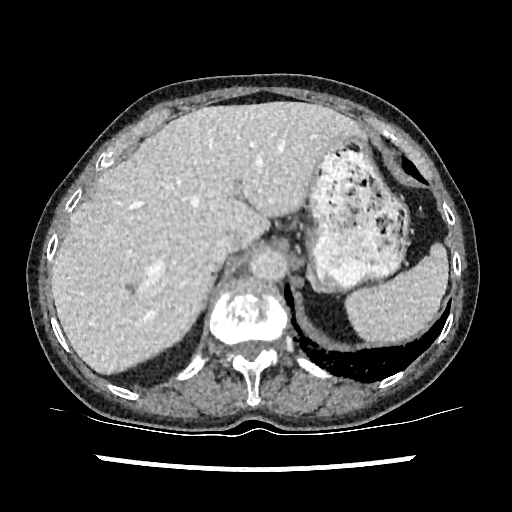
CT slice

Annotated regions:
- liver: 53, 103, 363, 371
- liver lesion: 126, 284, 134, 294